Brain | Image width 240 mm
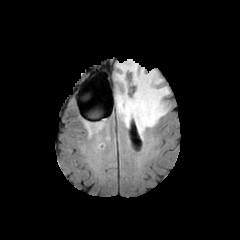
FLAIR MRI.
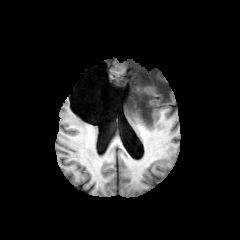
T1-weighted MR.
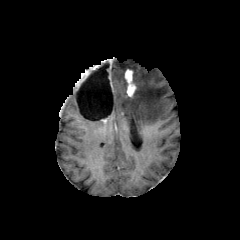
Post-contrast T1-weighted magnetic resonance of the same slice.
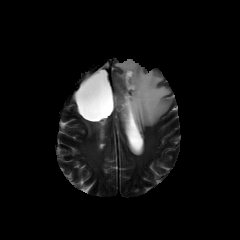
T2-weighted magnetic resonance.
{
  "non-enhancing_tumor_core": [
    "bbox=[117, 72, 139, 103]"
  ],
  "enhancing_tumor": [
    "bbox=[125, 69, 136, 97]"
  ],
  "edema": [
    "bbox=[115, 60, 169, 140]"
  ]
}